Slice index 35; Image width 500 mm; Computed tomography; Image size 512x512

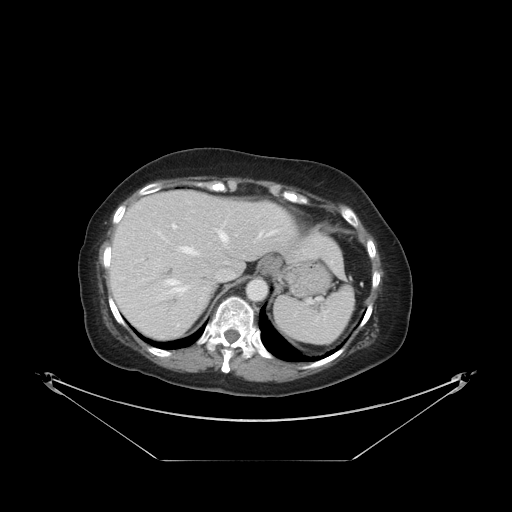
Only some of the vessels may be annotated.
The liver tumor appears at 185 269 202 286. 9 hepatic vessel regions are located at 218 261 230 263, 173 225 176 227, 215 269 235 280, 259 233 261 236, 269 231 274 234, 216 229 228 243, 168 279 186 293, 182 247 196 254, 243 264 244 267.